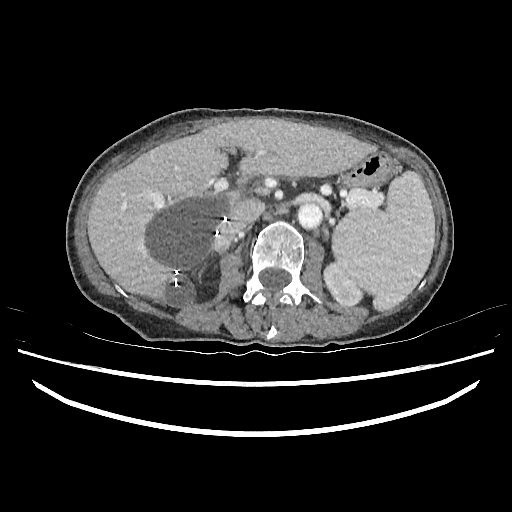
512x512 px. Liver. CT slice. Segmented structures:
- kidney: (324, 263, 361, 298)
- liver: (88, 120, 373, 306)
- focal liver lesion: (166, 274, 196, 304), (145, 198, 224, 282)